Head, Image width 240 mm
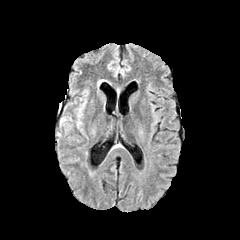
FLAIR MRI.
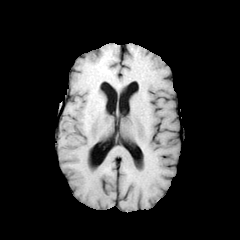
T1-weighted magnetic resonance of the same slice.
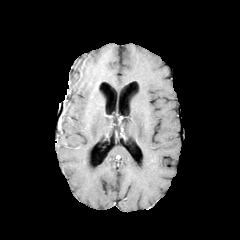
Post-contrast T1-weighted MRI.
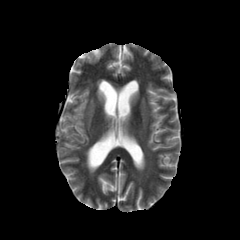
T2-weighted MR image of the same slice.
Findings:
• edema: box=[61, 96, 86, 135]
• non-enhancing tumor core: box=[59, 115, 64, 135]